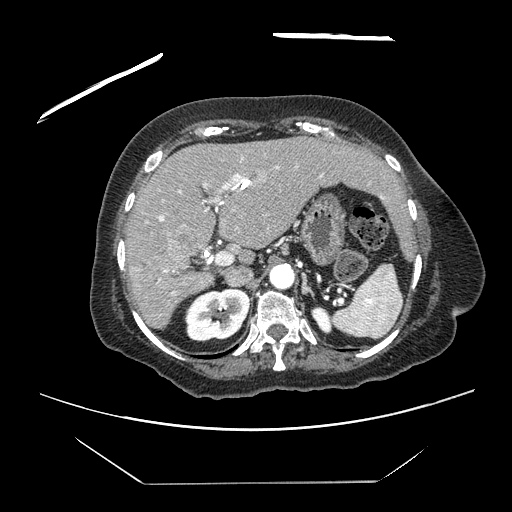

Abdomen, Computed tomography

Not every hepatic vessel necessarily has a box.
Hepatic vessel: x1=223, y1=174, x2=244, y2=188; x1=216, y1=253, x2=232, y2=264; x1=219, y1=201, x2=221, y2=203; x1=159, y1=216, x2=163, y2=220; x1=165, y1=270, x2=166, y2=271.
Liver tumor: x1=171, y1=227, x2=200, y2=257.